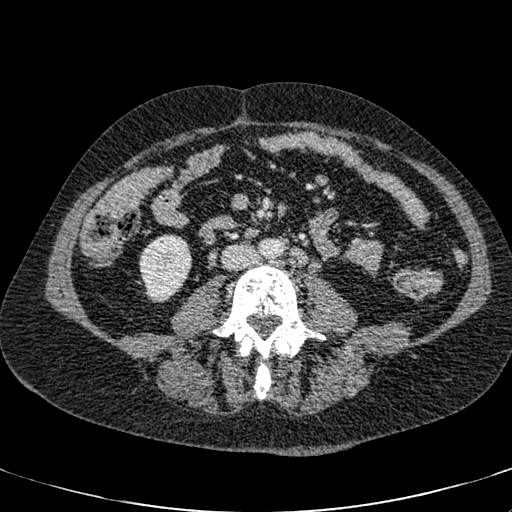

Abdomen | CT

<segmentation>
  <kidney>region(140, 235, 190, 301)</kidney>
</segmentation>